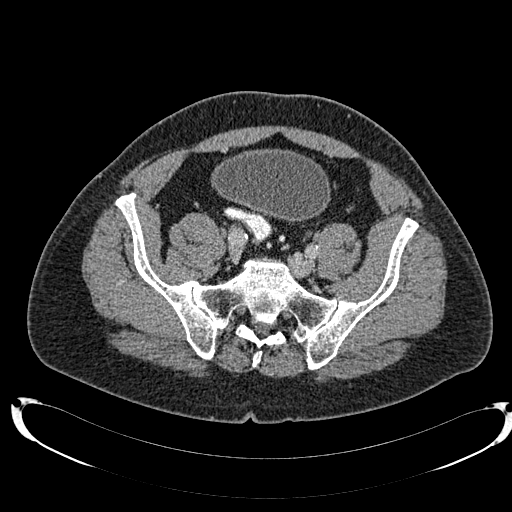 CT image
Urinary bladder = region(215, 149, 330, 220).